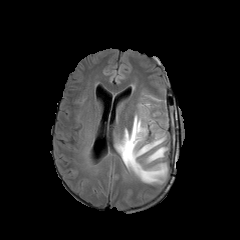
FLAIR MRI.
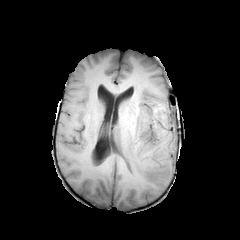
Same slice, T1-weighted magnetic resonance.
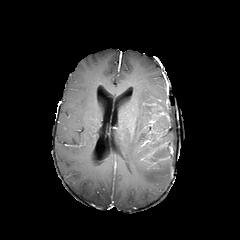
Post-contrast T1-weighted MRI of the same slice.
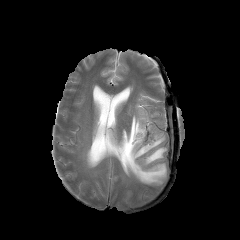
T2-weighted magnetic resonance.
edema:
  - l=110, t=92, r=169, b=187